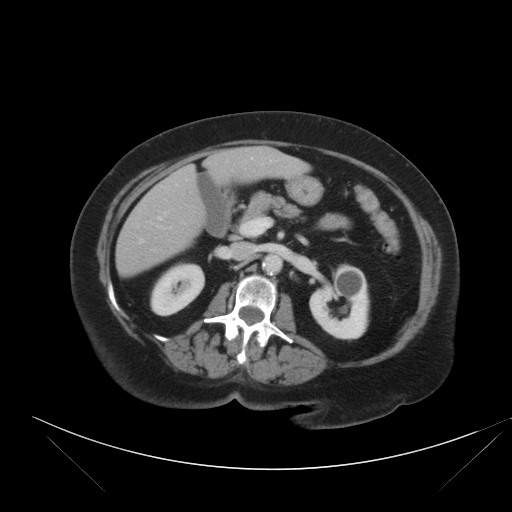
CT scan slice
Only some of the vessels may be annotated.
{"hepatic_vessel": ["[x1=149, y1=222, x2=152, y2=223]", "[x1=153, y1=249, x2=156, y2=252]", "[x1=176, y1=184, x2=177, y2=186]", "[x1=243, y1=161, x2=246, y2=162]", "[x1=154, y1=224, x2=170, y2=228]", "[x1=188, y1=166, x2=192, y2=169]", "[x1=270, y1=160, x2=277, y2=162]", "[x1=137, y1=224, x2=138, y2=226]", "[x1=139, y1=238, x2=143, y2=243]", "[x1=143, y1=205, x2=145, y2=206]", "[x1=158, y1=211, x2=169, y2=220]", "[x1=251, y1=157, x2=253, y2=159]"]}